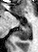 Magnetic resonance. Medial temporal lobe.
The posterior hippocampus appears at (17,24,31,41).